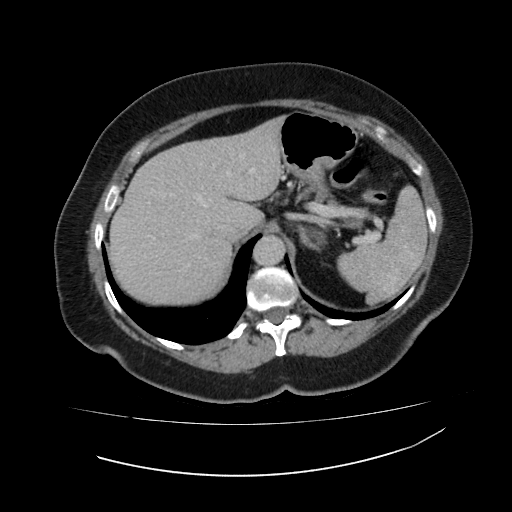

CT slice.
Segmented structures:
- liver: [x1=109, y1=116, x2=284, y2=304]